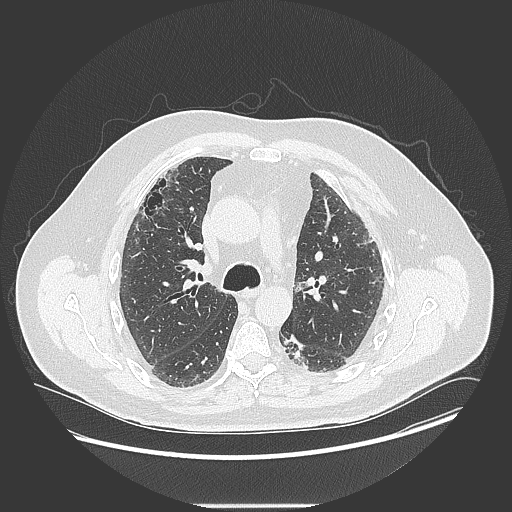

Computed tomography; Lung; 512x512 px
lung tumor: bbox=[278, 329, 309, 369]